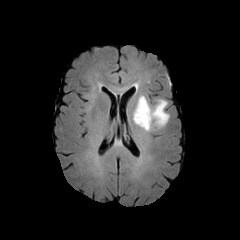
FLAIR MR image.
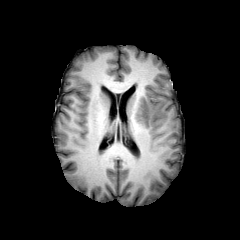
Same slice, T1-weighted MR image.
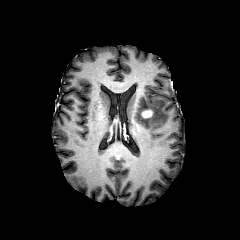
Post-contrast T1-weighted magnetic resonance.
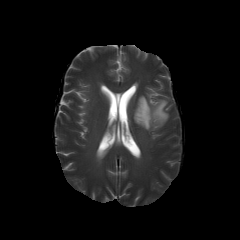
T2-weighted MR image.
Image size 240x240.
Findings:
- edema: [133, 95, 169, 132]
- enhancing tumor: [141, 109, 152, 117]